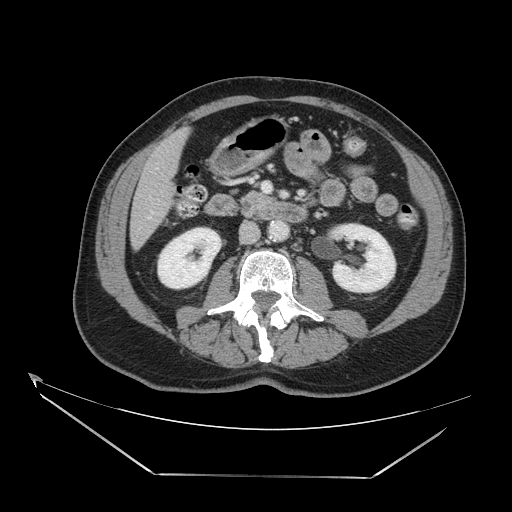
CT; Abdomen

pancreas:
  - box=[247, 192, 266, 201]